Brain
FLAIR magnetic resonance.
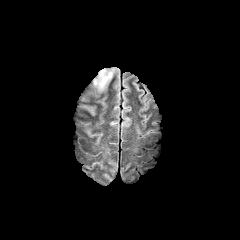
T1-weighted MR.
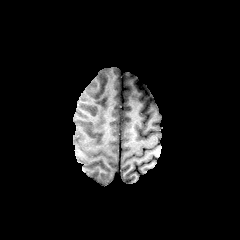
Post-contrast T1-weighted MR image.
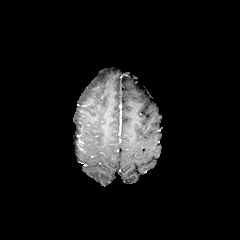
T2-weighted MR image.
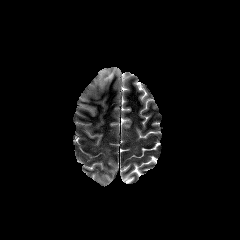
edema:
  - (left=93, top=67, right=116, bottom=89)